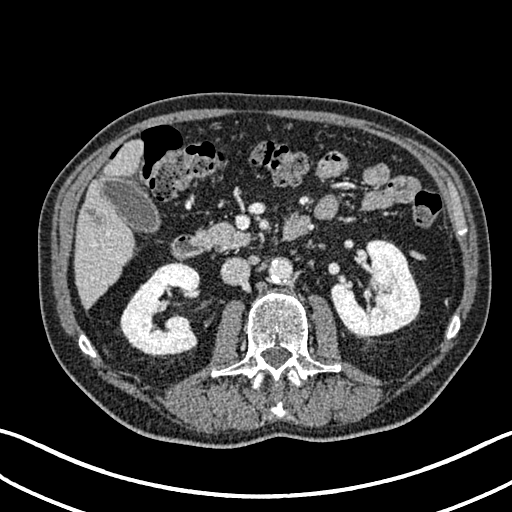
CT scan slice; Liver
hepatic_lesion:
  - <bbox>86, 208, 103, 224</bbox>
kidney:
  - <bbox>121, 263, 198, 354</bbox>
  - <bbox>332, 241, 419, 335</bbox>
liver:
  - <bbox>103, 140, 142, 176</bbox>
  - <bbox>76, 180, 133, 308</bbox>